Lower abdomen. CT. Slice index 61.

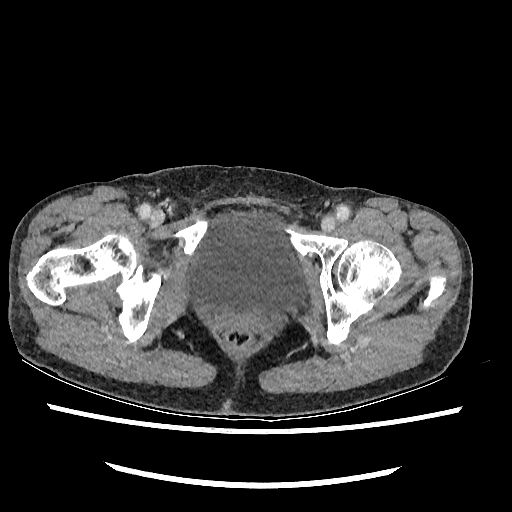

Segmented structures:
* urinary bladder: [181,209,309,328]